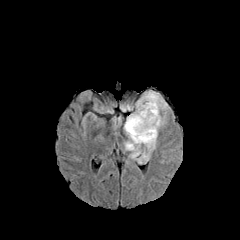
FLAIR MR image.
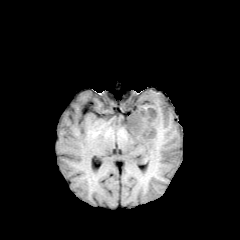
T1-weighted MRI.
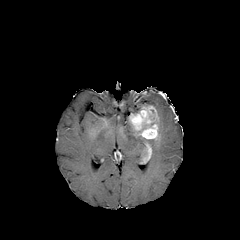
Same slice, post-contrast T1-weighted magnetic resonance.
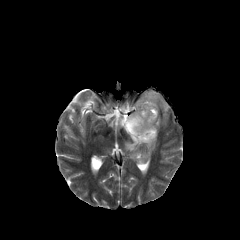
T2-weighted MR image.
Brain
<segmentation>
  <edema><box>133,90,170,138</box>, <box>123,123,157,163</box>, <box>120,103,133,111</box>, <box>112,115,121,129</box></edema>
  <enhancing_tumor><box>141,143,151,163</box>, <box>129,106,158,138</box></enhancing_tumor>
  <non-enhancing_tumor_core><box>125,117,146,137</box></non-enhancing_tumor_core>
</segmentation>